Field of view 426 mm wide, 2.50 mm slice spacing; CT slice
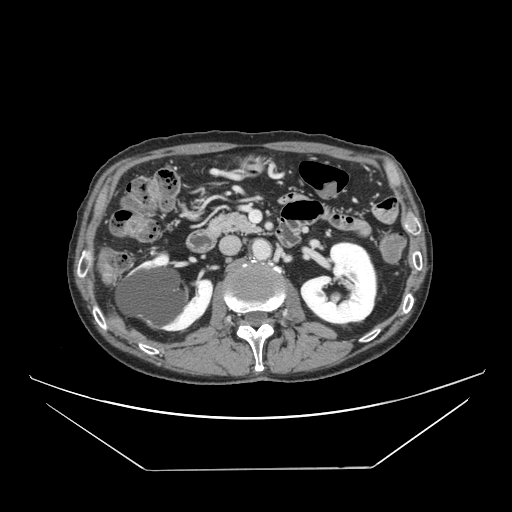

pancreas:
  - (x1=209, y1=210, x2=263, y2=235)